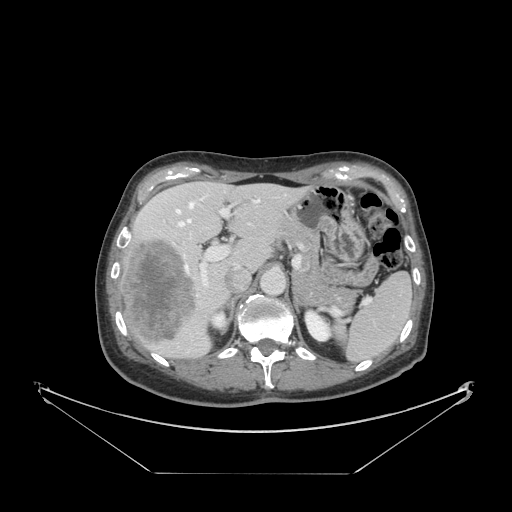

CT image
Spleen: [x1=342, y1=273, x2=412, y2=362].